MR image.

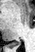 <segmentation>
  <posterior_hippocampus>x1=10, y1=41, x2=18, y2=46</posterior_hippocampus>
</segmentation>